Slice index 23 | Magnetic resonance 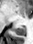 The posterior hippocampus is located at x1=14 y1=26 x2=25 y2=35.